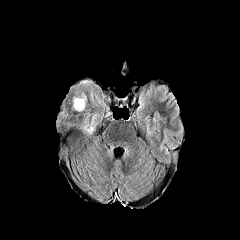
FLAIR magnetic resonance.
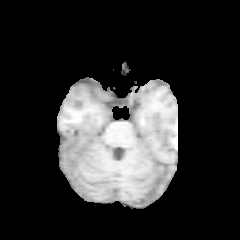
T1-weighted MRI of the same slice.
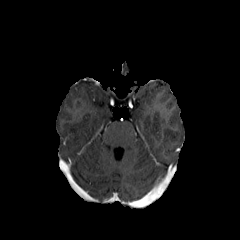
Post-contrast T1-weighted MR.
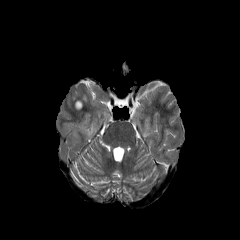
T2-weighted MR image.
edema:
  - box(73, 93, 85, 110)